Field of view 240x240 mm | Slice 120/155 | Brain
FLAIR MR.
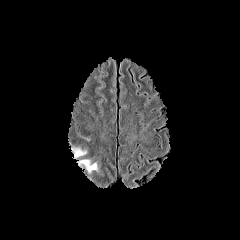
T1-weighted MR.
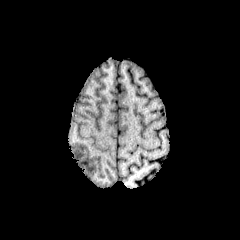
Post-contrast T1-weighted magnetic resonance.
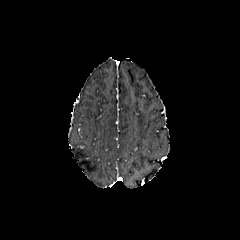
T2-weighted MR image.
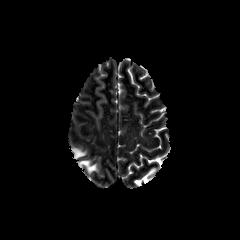
Segmented structures:
* edema: (x1=71, y1=147, x2=85, y2=158), (x1=76, y1=159, x2=97, y2=174)